Abdomen, Computed tomography, 512x512 px

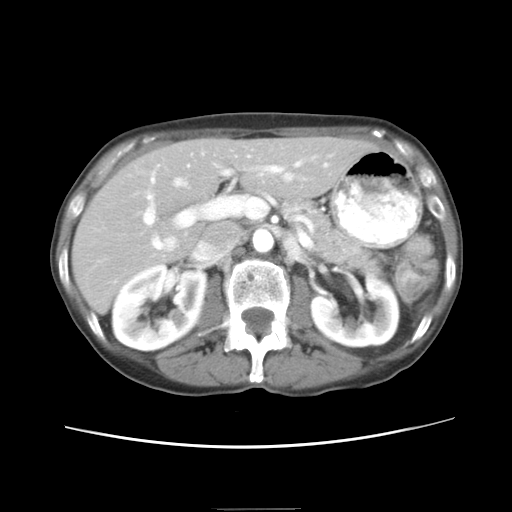 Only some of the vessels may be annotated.
Hepatic vessel: bounding box x1=295 y1=161 x2=300 y2=166, x1=284 y1=173 x2=291 y2=179, x1=264 y1=165 x2=281 y2=172, x1=152 y1=237 x2=174 y2=248, x1=143 y1=193 x2=154 y2=224, x1=247 y1=155 x2=249 y2=157, x1=174 y1=178 x2=185 y2=184.